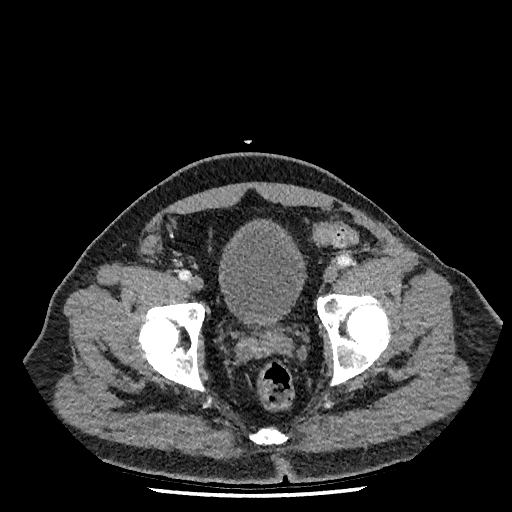

Lower abdomen, CT scan slice
Annotated regions:
- urinary bladder: 218,219,306,324